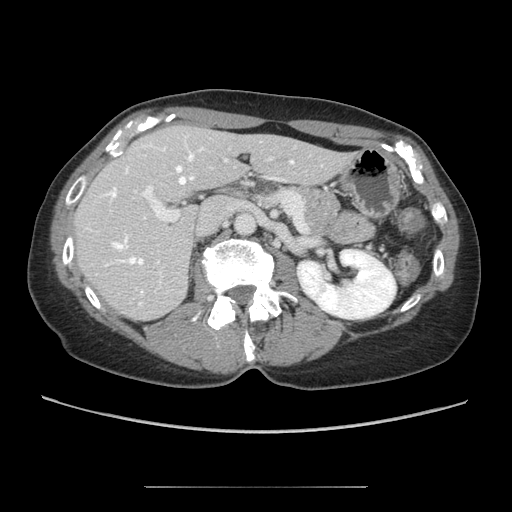
512x512 | CT scan slice
The pancreatic tumor lies within (left=254, top=180, right=279, bottom=195). The pancreas is at (left=236, top=176, right=340, bottom=239).